Field of view 240x240 mm
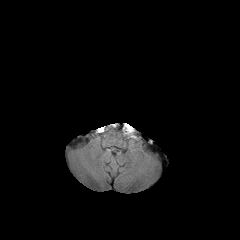
FLAIR MR image.
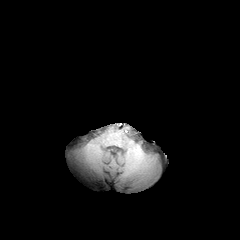
Same slice, T1-weighted MR.
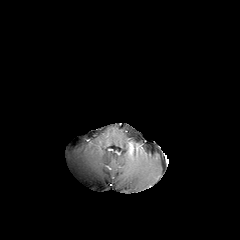
Post-contrast T1-weighted MR image.
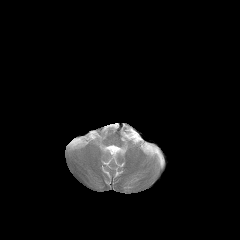
T2-weighted MRI.
The edema is bounded by (123, 129, 135, 141).